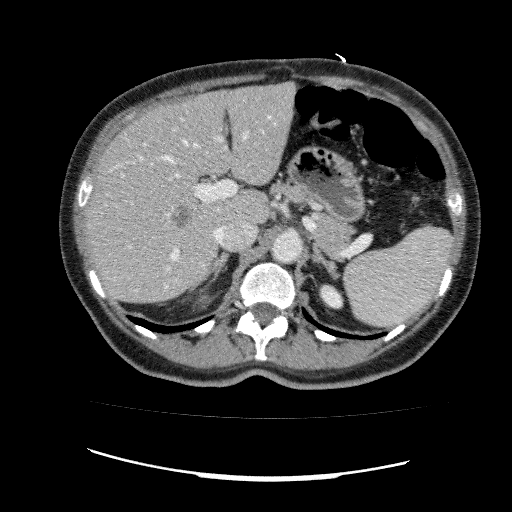

CT
Segmented structures:
* kidney: <bbox>322, 286, 341, 307</bbox>
* hepatic lesion: <bbox>171, 202, 192, 227</bbox>
* liver: <bbox>84, 81, 296, 302</bbox>